FLAIR magnetic resonance.
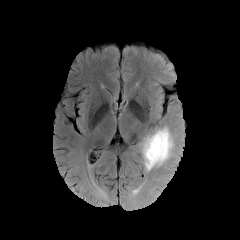
T1-weighted magnetic resonance.
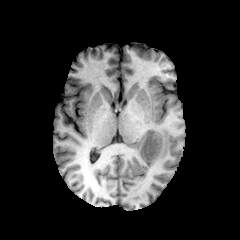
Post-contrast T1-weighted magnetic resonance.
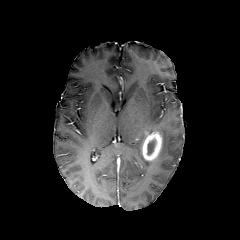
T2-weighted MR image.
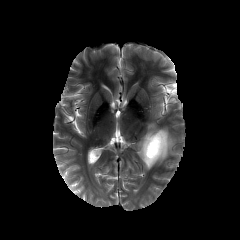
Image size 240x240, Brain
The edema is located at (140, 126, 175, 173). The non-enhancing tumor core lies within (147, 139, 156, 155). The enhancing tumor is located at (142, 132, 161, 160).